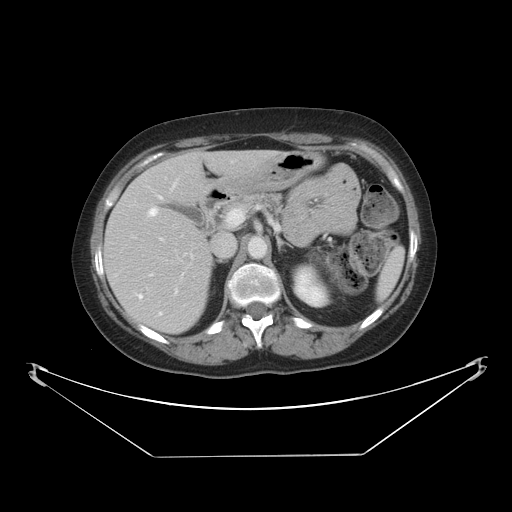 Computed tomography | Abdomen
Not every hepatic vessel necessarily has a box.
hepatic vessel: bbox(172, 184, 174, 187); bbox(160, 238, 163, 240); bbox(159, 196, 161, 198); bbox(159, 312, 161, 314); bbox(139, 294, 142, 297); bbox(149, 208, 157, 215)